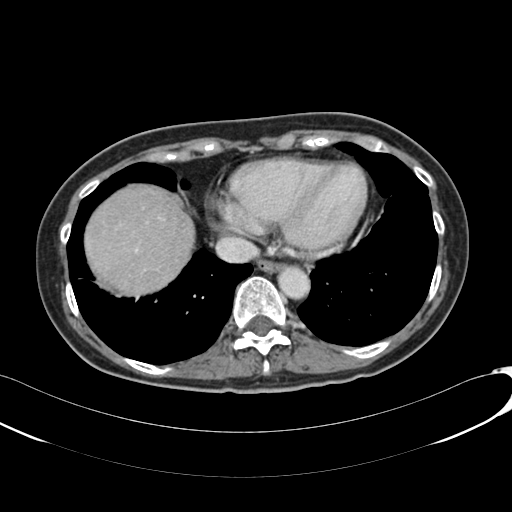 CT image

Liver = x1=84, y1=186, x2=192, y2=292.